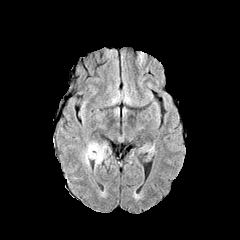
FLAIR MR.
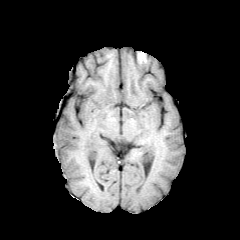
T1-weighted magnetic resonance.
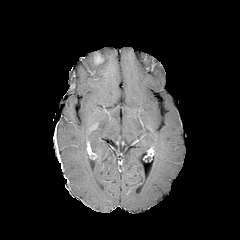
Same slice, post-contrast T1-weighted MR.
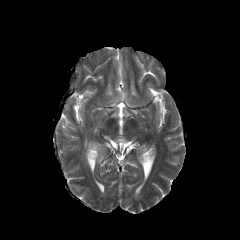
T2-weighted magnetic resonance.
Brain.
• edema: 90 140 110 172, 80 147 91 171